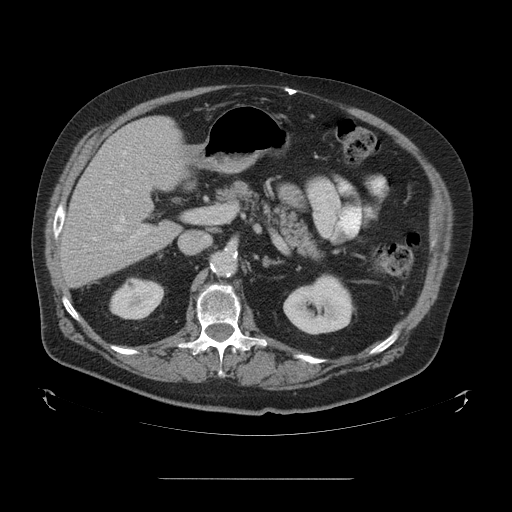 512x512 px | CT scan slice
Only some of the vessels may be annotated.
hepatic_vessel:
  - (x1=104, y1=225, x2=150, y2=249)
  - (x1=120, y1=161, x2=123, y2=167)
  - (x1=122, y1=147, x2=129, y2=156)
  - (x1=103, y1=180, x2=112, y2=183)
  - (x1=124, y1=188, x2=130, y2=193)
  - (x1=189, y1=209, x2=213, y2=223)
  - (x1=88, y1=204, x2=98, y2=217)
  - (x1=113, y1=215, x2=126, y2=231)
  - (x1=91, y1=237, x2=99, y2=240)